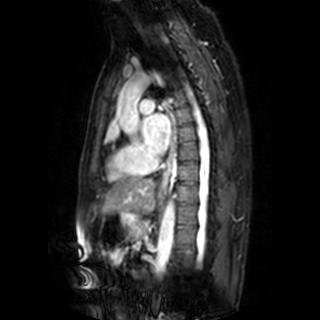 Image size 320x320; MR

Segmented structures:
- left atrium: 143 113 170 154